Slice 94 of 155. Field of view 240x240 mm. Head.
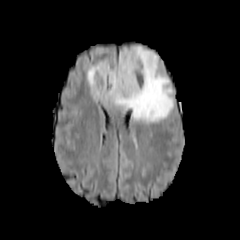
FLAIR MR.
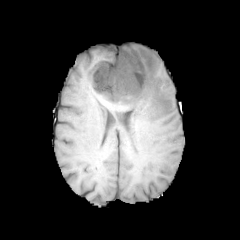
T1-weighted MR image.
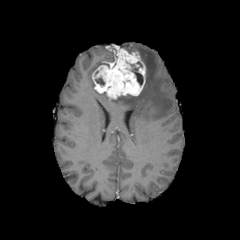
Post-contrast T1-weighted MR of the same slice.
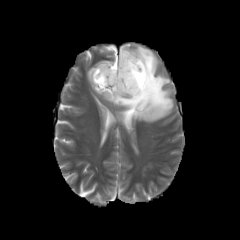
T2-weighted magnetic resonance.
2 edema regions are bounded by x1=87 y1=62 x2=100 y2=91, x1=102 y1=45 x2=173 y2=122. The enhancing tumor is bounded by x1=92 y1=45 x2=145 y2=99. 2 non-enhancing tumor core regions are bounded by x1=132 y1=67 x2=143 y2=85, x1=95 y1=77 x2=105 y2=85.